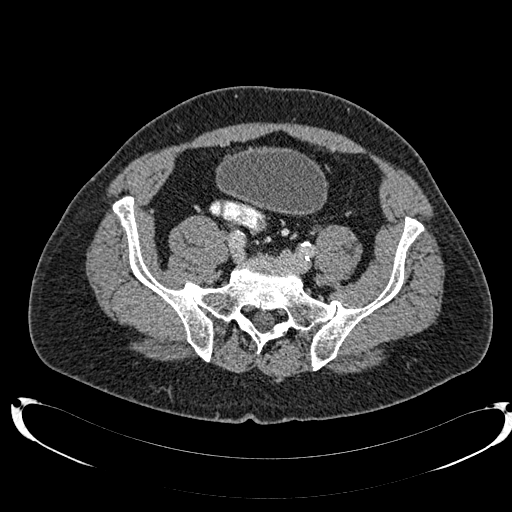

Lower abdomen; 512x512; CT slice
The urinary bladder appears at rect(220, 149, 327, 212).